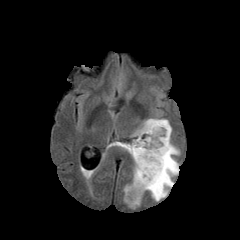
FLAIR MR image.
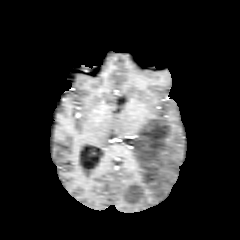
T1-weighted magnetic resonance.
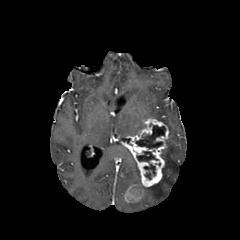
Post-contrast T1-weighted MRI of the same slice.
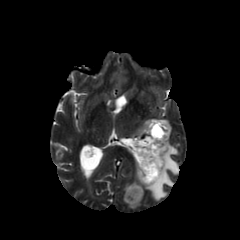
T2-weighted magnetic resonance.
Brain
5 edema regions are located at <box>107,142,130,153</box>, <box>128,202,141,209</box>, <box>156,119,171,135</box>, <box>133,160,139,182</box>, <box>144,138,180,201</box>. The enhancing tumor appears at <box>120,119,169,203</box>. 3 non-enhancing tumor core regions are bounded by <box>136,126,165,148</box>, <box>144,165,155,175</box>, <box>137,151,154,161</box>.